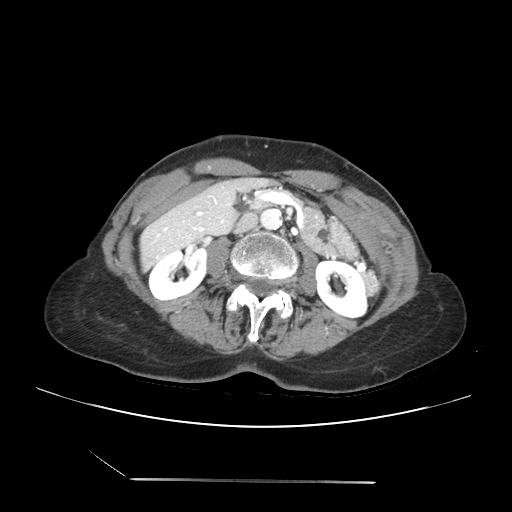 CT image | Abdomen
<segmentation>
  <pancreas>[300, 202, 341, 259], [236, 189, 271, 212]</pancreas>
  <pancreatic_tumor>[317, 228, 329, 244]</pancreatic_tumor>
</segmentation>